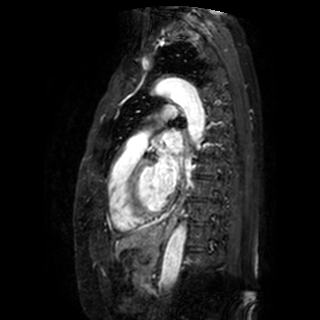
MR; Heart
<segmentation>
  <left_atrium>x1=163, y1=132, x2=181, y2=152; x1=156, y1=142, x2=177, y2=191</left_atrium>
</segmentation>